CT slice | Slice index 70 | Abdomen 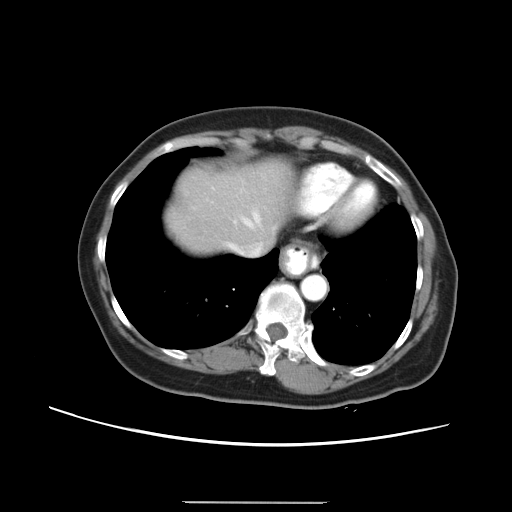

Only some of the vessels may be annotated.
2 hepatic vessel regions are bounded by <box>229,244,236,249</box>, <box>243,212,259,227</box>.